Slice index 25. Computed tomography. Abdomen. 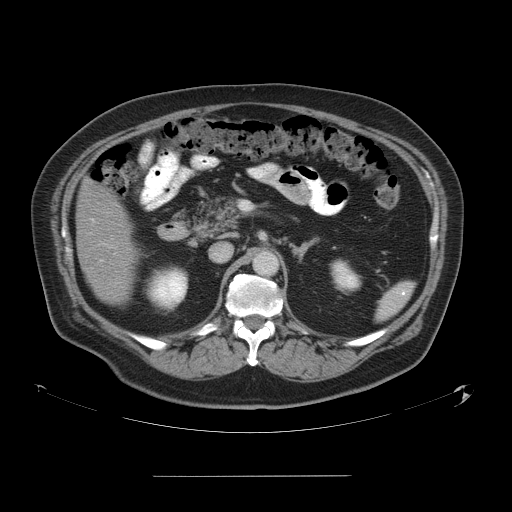 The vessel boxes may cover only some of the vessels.
Hepatic vessel — [92, 219, 93, 221], [100, 259, 102, 261].